FLAIR MRI.
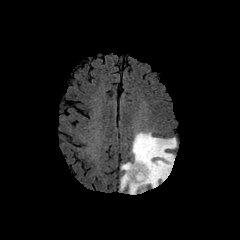
T1-weighted magnetic resonance.
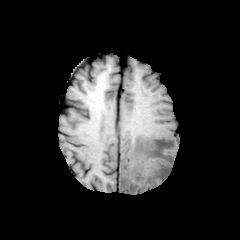
Post-contrast T1-weighted magnetic resonance.
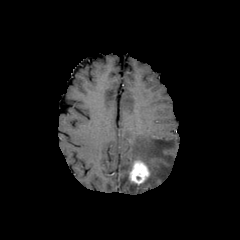
T2-weighted magnetic resonance.
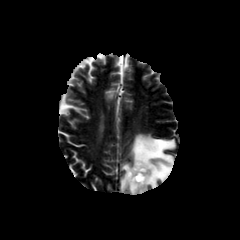
Head
The enhancing tumor is at <bbox>128, 159, 151, 187</bbox>. The edema is located at <bbox>120, 131, 176, 194</bbox>.